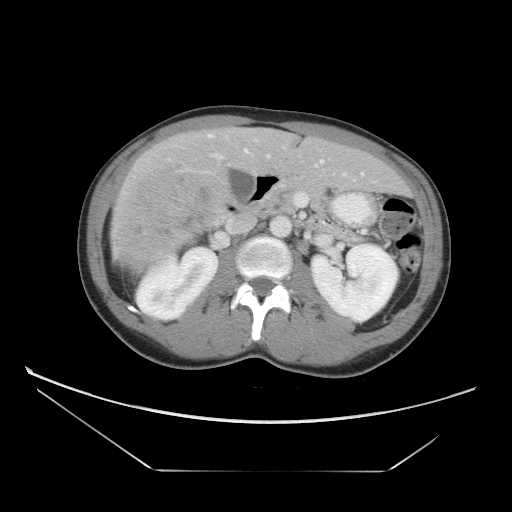

CT image. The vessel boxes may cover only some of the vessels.
<segmentation>
  <hepatic_vessel><box>244,148,249,153</box>, <box>210,153,223,158</box></hepatic_vessel>
  <liver_tumor><box>113,157,225,259</box></liver_tumor>
</segmentation>